Brain.
FLAIR MR image.
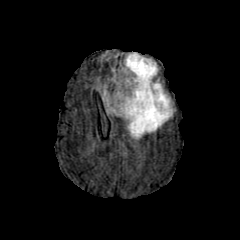
T1-weighted magnetic resonance.
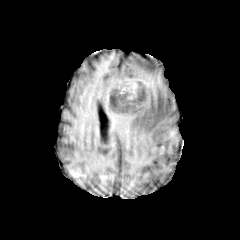
Post-contrast T1-weighted MR.
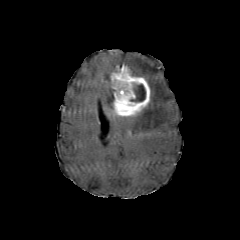
T2-weighted MR image.
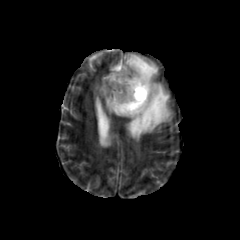
Non-enhancing tumor core — (131, 84, 145, 102).
Enhancing tumor — (111, 65, 149, 116).
Edema — (123, 52, 172, 138), (100, 84, 113, 113).